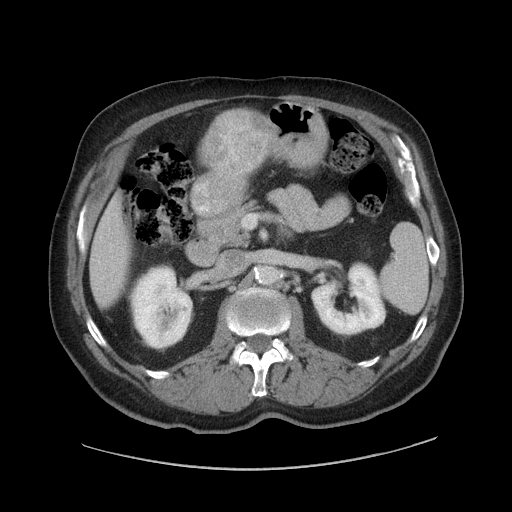

CT slice. Abdomen.
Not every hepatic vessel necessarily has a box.
Liver tumor: [x1=202, y1=110, x2=271, y2=176].